Brain
FLAIR MR.
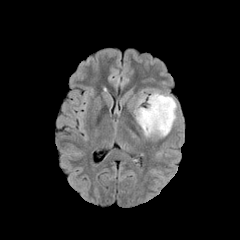
T1-weighted MR image.
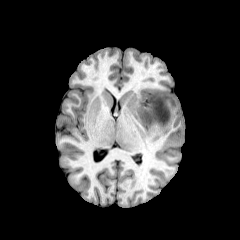
Post-contrast T1-weighted magnetic resonance.
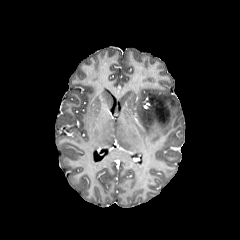
T2-weighted magnetic resonance.
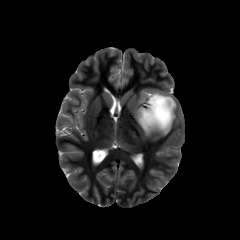
Edema at box(134, 88, 176, 137).
Non-enhancing tumor core at box(142, 94, 169, 126).